Computed tomography 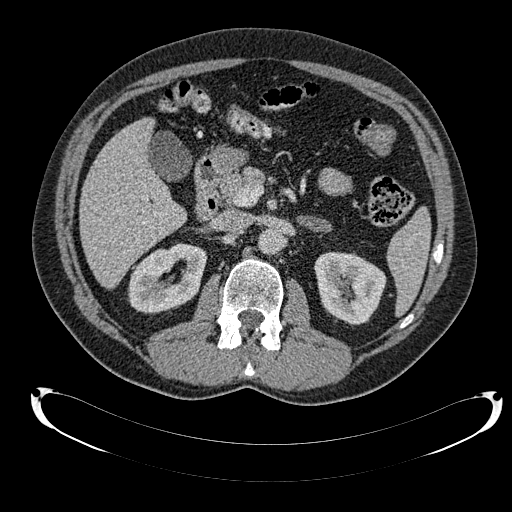
Segmented structures:
• liver: box=[79, 119, 186, 287]
• kidney: box=[129, 244, 206, 312]; box=[315, 252, 385, 323]